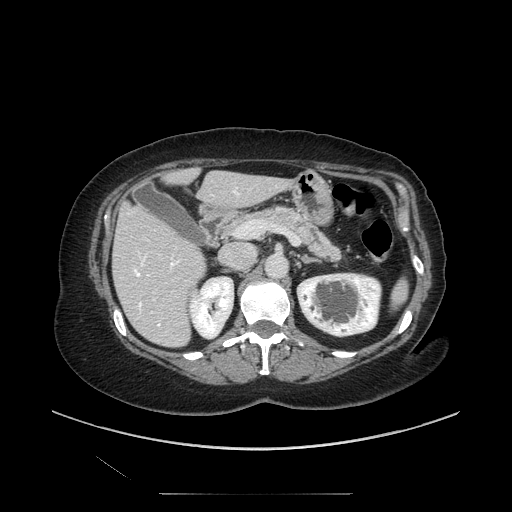
512x512; CT scan slice
The pancreas is located at (left=229, top=206, right=342, bottom=262).